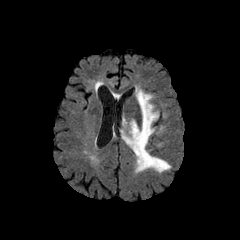
FLAIR magnetic resonance.
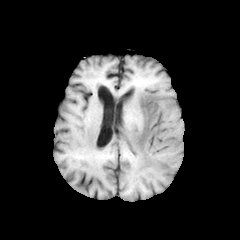
T1-weighted magnetic resonance.
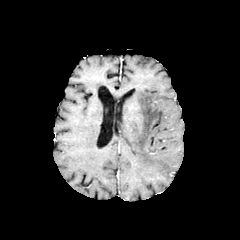
Post-contrast T1-weighted magnetic resonance.
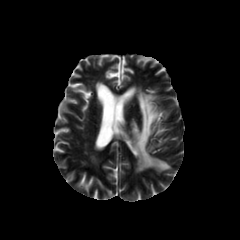
T2-weighted MR.
edema:
  - x1=156 y1=125 x2=167 y2=135
  - x1=120 y1=86 x2=171 y2=173